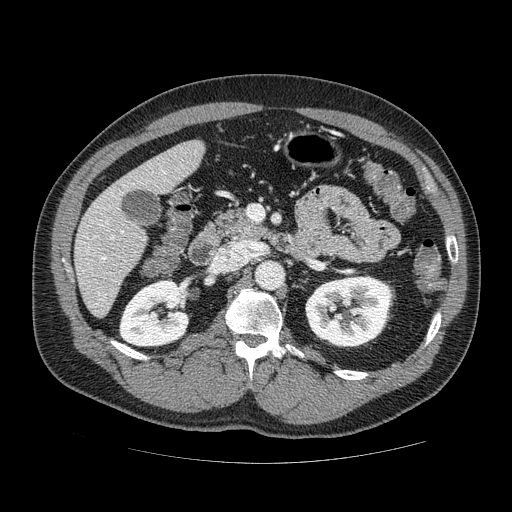 CT
{"pancreas": ["x1=216, y1=208, x2=268, y2=242"]}